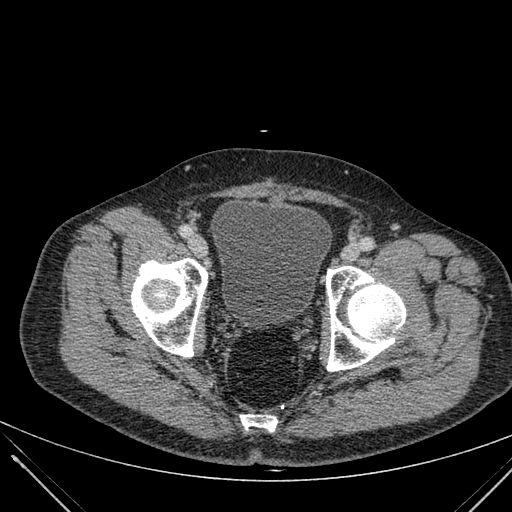

CT scan slice

Urinary bladder at 210,202,332,323.